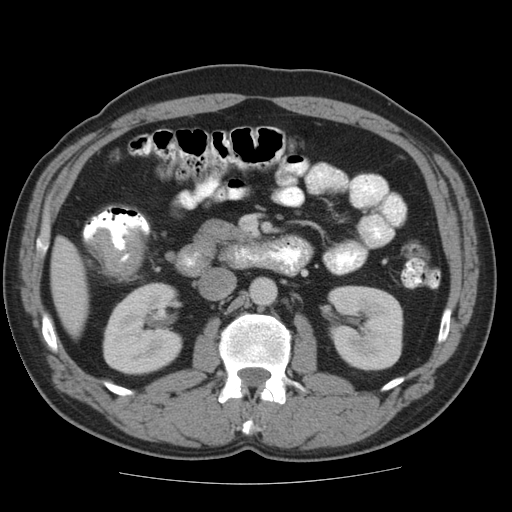 Computed tomography, 512x512 px
{"colon_tumor": ["88:228:144:276"]}